240x240. Field of view 240x240 mm. Head.
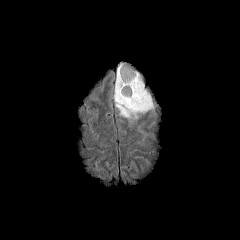
FLAIR MR.
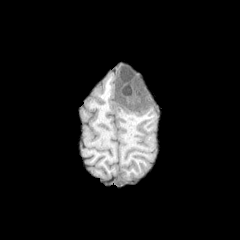
T1-weighted MR of the same slice.
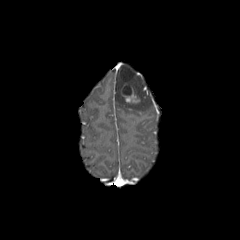
Post-contrast T1-weighted MR image.
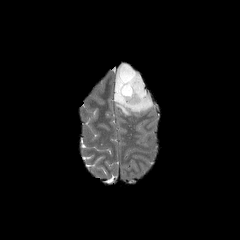
T2-weighted MR image.
Edema: (left=115, top=74, right=154, bottom=116).
Non-enhancing tumor core: (left=119, top=65, right=136, bottom=94).
Enhancing tumor: (left=119, top=82, right=140, bottom=104).